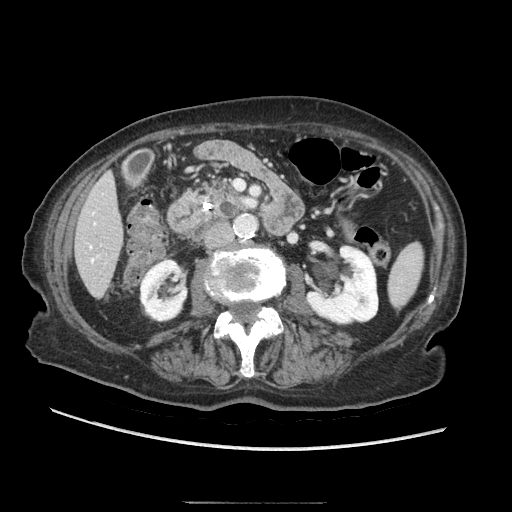
CT image; Abdomen
pancreas: l=197, t=182, r=245, b=218